Field of view 420 mm wide, 2.50 mm slice spacing. CT slice.
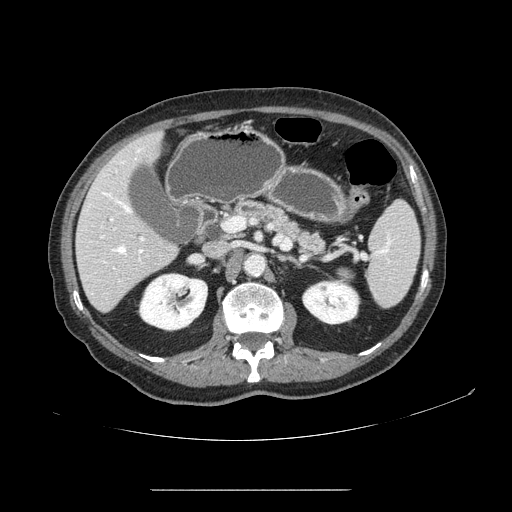
The pancreas lies within [x1=232, y1=199, x2=327, y2=255].